Image size 512x512; CT; Abdomen; Slice index 25 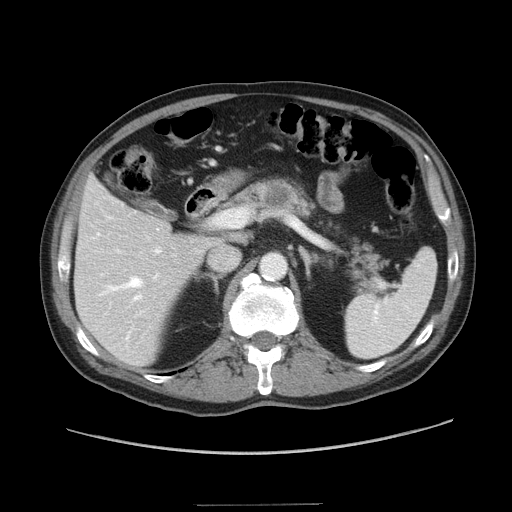

Annotated regions:
• pancreatic tumor: box(268, 184, 288, 206)
• pancreas: box(320, 220, 334, 228); box(351, 246, 378, 292); box(228, 180, 313, 214)